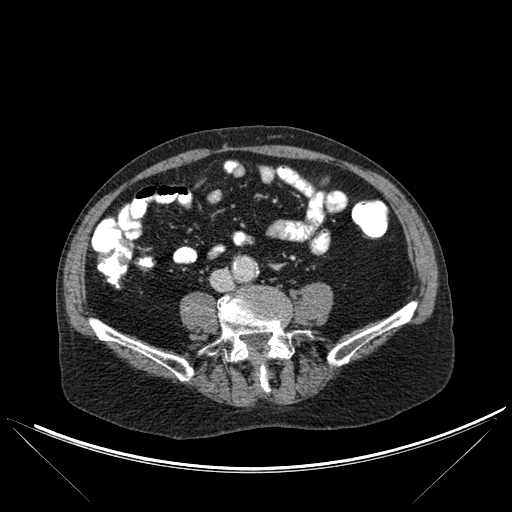

Computed tomography

Bone at box(213, 293, 293, 391); box(89, 319, 193, 380); box(327, 302, 416, 365).